CT scan slice; Abdomen; Image size 512x512 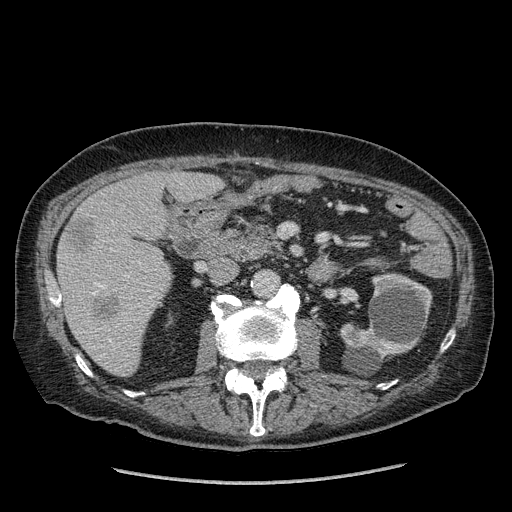
Liver = 57, 171, 223, 377.
Kidney = 372, 273, 431, 314; 340, 324, 418, 357.
Hepatic lesion = 68, 216, 94, 250; 94, 294, 117, 319.